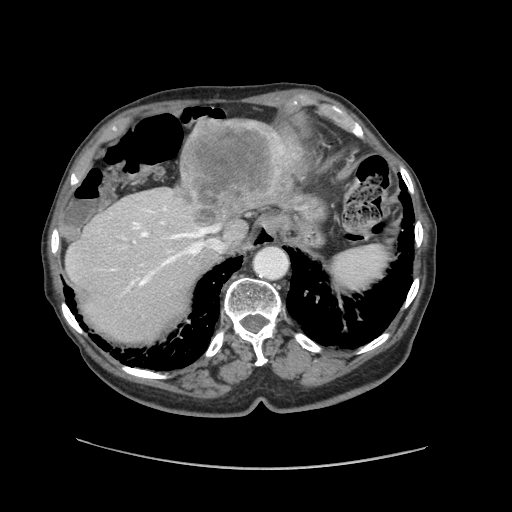 CT | 512x512

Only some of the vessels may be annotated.
The liver tumor is located at 184,121,286,229. 4 hepatic vessel regions appear at 161,221,163,223; 134,223,140,228; 138,226,224,286; 141,233,147,235.